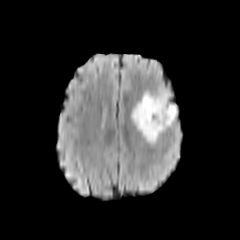
FLAIR MRI.
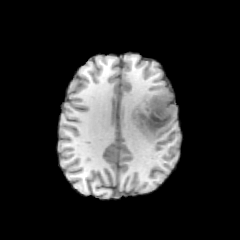
T1-weighted MRI of the same slice.
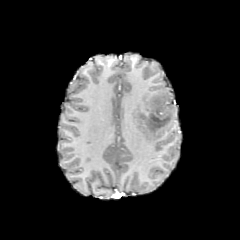
Post-contrast T1-weighted MR.
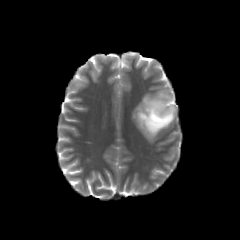
T2-weighted MR image of the same slice.
Brain
The non-enhancing tumor core is bounded by (x1=139, y1=91, x2=173, y2=131). The edema is located at (x1=131, y1=92, x2=178, y2=143).